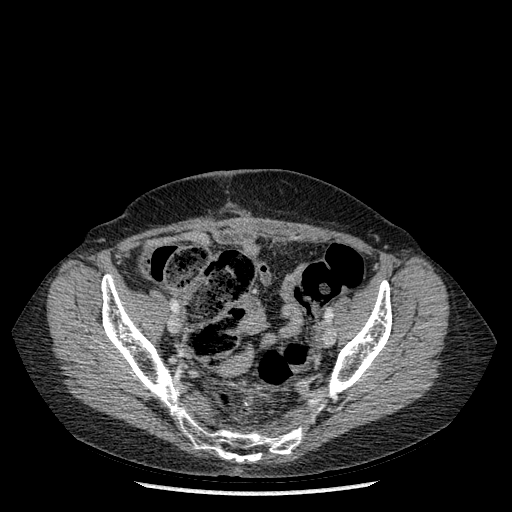

CT slice
{
  "bone": [
    "bbox=[101, 274, 302, 462]",
    "bbox=[327, 280, 391, 399]"
  ]
}